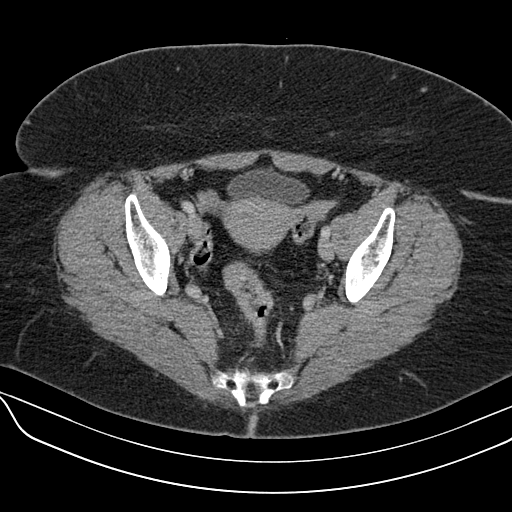
CT

Colon tumor — (222, 264, 272, 319).